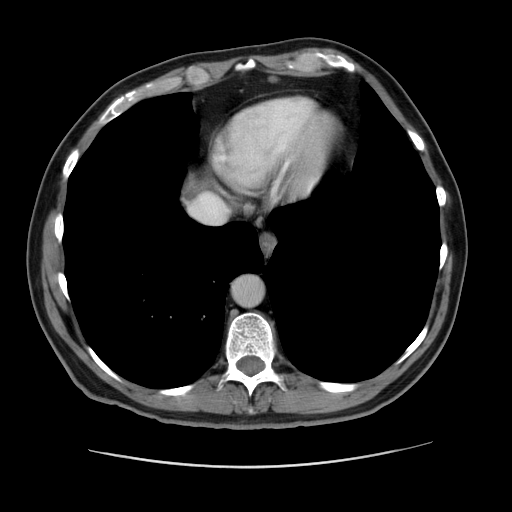

CT slice

{
  "liver": [
    "bbox=[183, 178, 200, 194]"
  ]
}